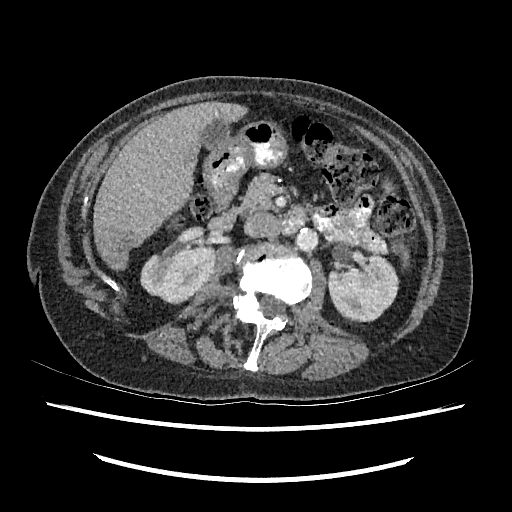

CT. Liver. 512x512.
2 kidney regions are bounded by (141, 246, 215, 302), (329, 253, 397, 321). The liver lies within (94, 102, 246, 270). The hepatic lesion is bounded by (113, 228, 134, 252).